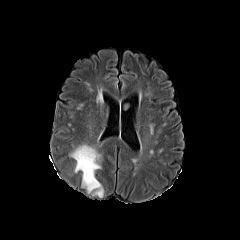
FLAIR magnetic resonance.
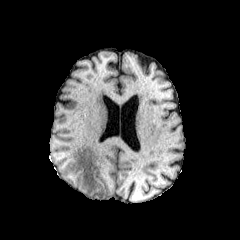
T1-weighted magnetic resonance.
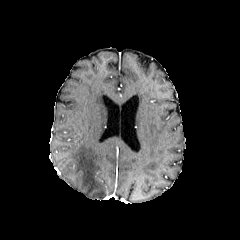
Post-contrast T1-weighted MR image.
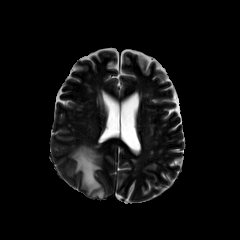
Same slice, T2-weighted magnetic resonance.
Edema at 71,144,104,196.